Slice 131 of 155.
FLAIR MR image.
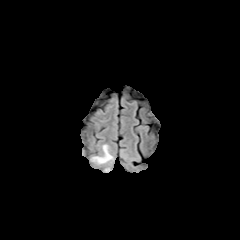
T1-weighted MRI.
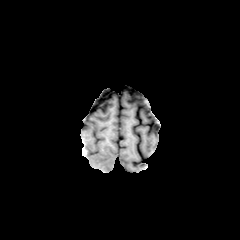
Post-contrast T1-weighted MRI.
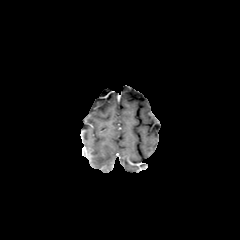
T2-weighted magnetic resonance.
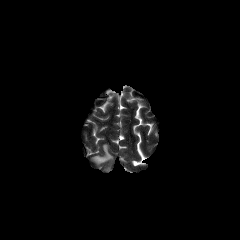
The edema lies within left=90, top=144, right=113, bottom=170.